Image width 240 mm
FLAIR magnetic resonance.
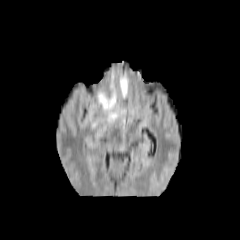
T1-weighted MR image.
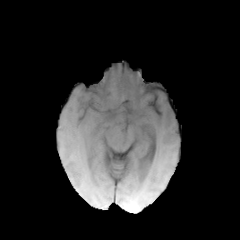
Post-contrast T1-weighted MRI.
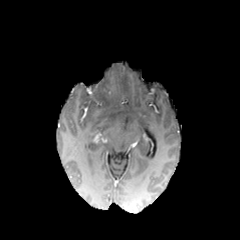
T2-weighted magnetic resonance.
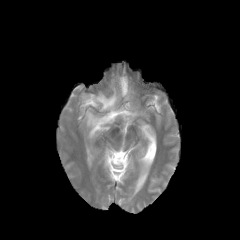
Findings:
- edema: {"x1": 119, "y1": 76, "x2": 127, "y2": 97}, {"x1": 88, "y1": 105, "x2": 120, "y2": 136}
- non-enhancing tumor core: {"x1": 81, "y1": 84, "x2": 114, "y2": 108}